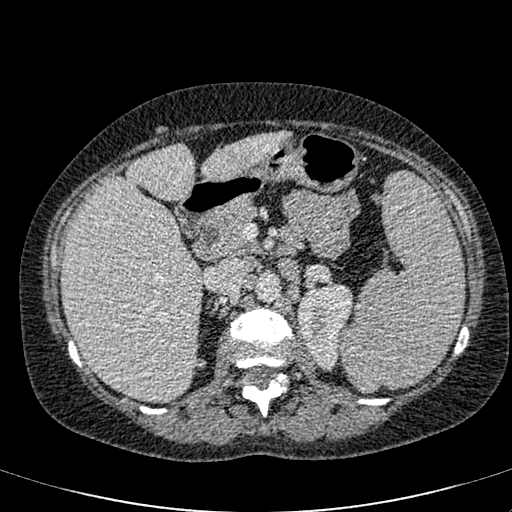
CT scan slice

The kidney is located at box=[298, 285, 352, 368]. 2 liver regions appear at box=[202, 133, 286, 181]; box=[63, 145, 201, 401].